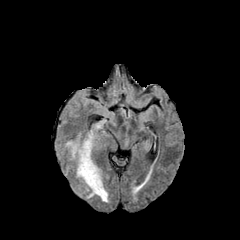
FLAIR MR.
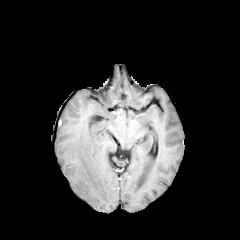
T1-weighted magnetic resonance of the same slice.
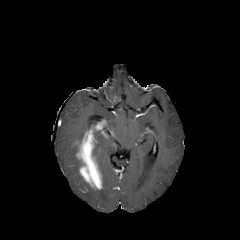
Same slice, post-contrast T1-weighted MRI.
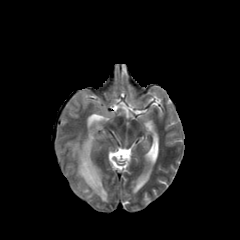
T2-weighted MR.
Head.
enhancing_tumor:
  - [x1=94, y1=120, x2=106, y2=130]
  - [x1=76, y1=128, x2=102, y2=189]
edema:
  - [x1=65, y1=134, x2=108, y2=202]